CT | 512x512 | Abdomen 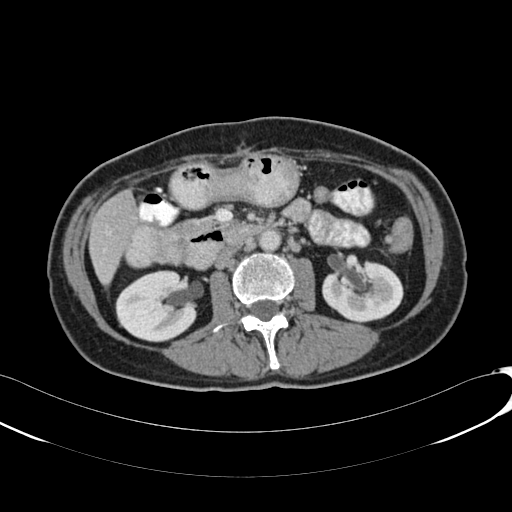
liver: x1=90 y1=190 x2=136 y2=284 | kidney: x1=323 y1=261 x2=402 y2=321, x1=117 y1=272 x2=195 y2=340